240x240 px. Slice 34 of 155.
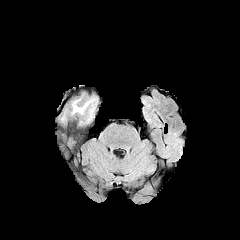
FLAIR MRI.
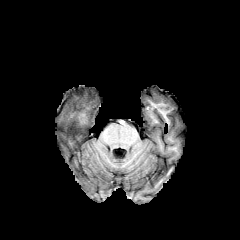
T1-weighted MR.
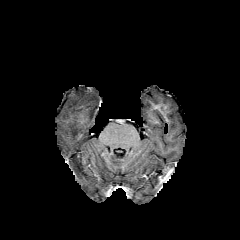
Post-contrast T1-weighted magnetic resonance of the same slice.
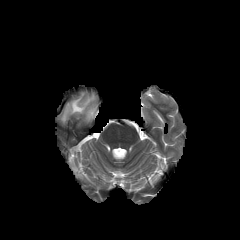
Same slice, T2-weighted MR image.
edema: 86,104,96,123; 61,108,68,121; 70,96,97,115